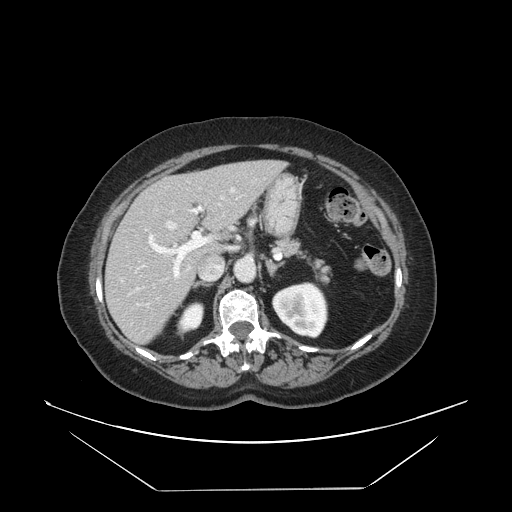 Computed tomography. {
  "pancreas": [
    "<box>276,234,332,288</box>"
  ]
}